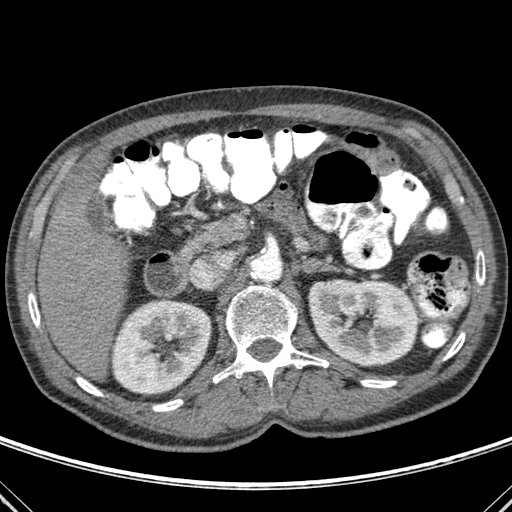

Abdomen, Computed tomography
• kidney: bbox(309, 280, 417, 364); bbox(113, 301, 210, 393)
• bone: bbox(152, 399, 182, 411); bbox(476, 250, 485, 285); bbox(213, 285, 328, 387); bbox(361, 379, 396, 388); bbox(443, 332, 464, 360); bbox(76, 377, 102, 396); bbox(28, 293, 39, 327)
• liver: bbox(38, 176, 127, 380); bbox(93, 154, 108, 173)